FLAIR MR image.
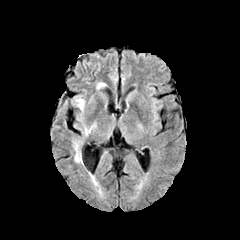
T1-weighted magnetic resonance.
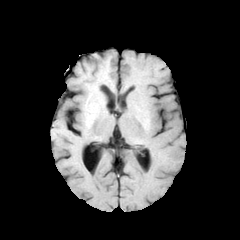
Post-contrast T1-weighted MR.
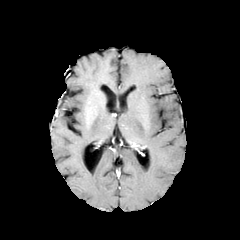
T2-weighted magnetic resonance.
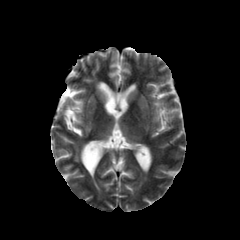
240x240
3 edema regions appear at <bbox>72, 96, 93, 135</bbox>, <bbox>73, 142, 82, 162</bbox>, <bbox>96, 82, 107, 95</bbox>.